Liver. CT. Field of view 404 mm wide, 1.50 mm slice spacing.
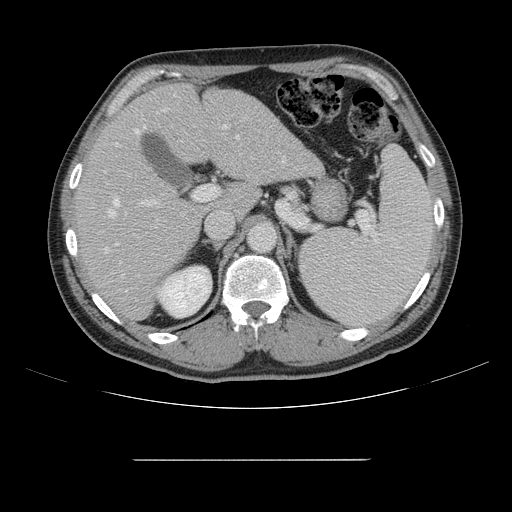
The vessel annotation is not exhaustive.
12 hepatic vessel regions are bounded by (121,275,122,276), (115,244,118,245), (104,248,107,253), (282,157,284,161), (107,210,114,216), (235,135,238,138), (223,125,228,128), (116,143,118,145), (193,180,220,201), (114,198,119,205), (140,200,155,205), (161,109,164,110).